Head, Slice 121/155
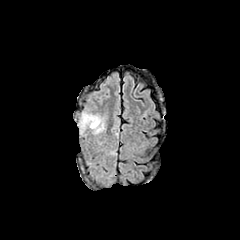
FLAIR MRI.
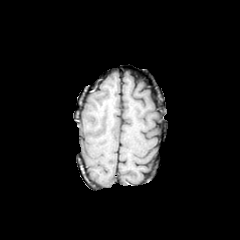
T1-weighted magnetic resonance.
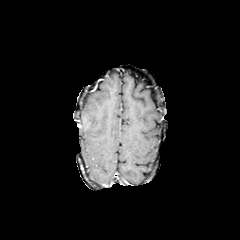
Post-contrast T1-weighted MR.
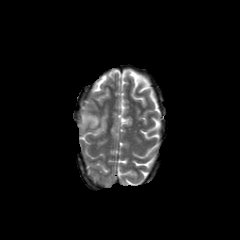
T2-weighted magnetic resonance of the same slice.
Findings:
• edema: [81, 113, 100, 128]